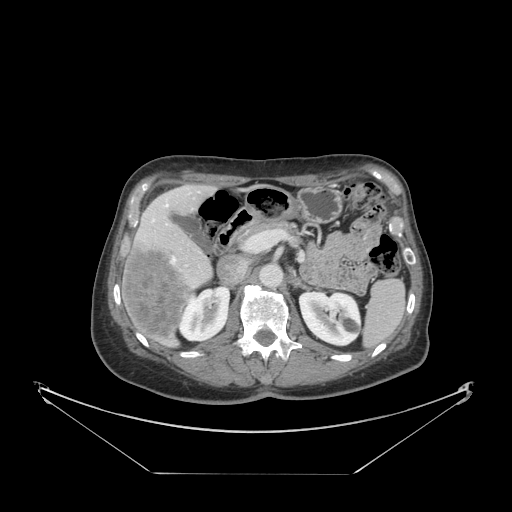 CT.

The spleen is located at [365,280,405,346].